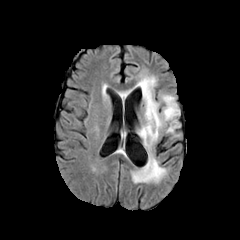
FLAIR MR image.
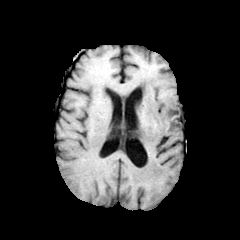
Same slice, T1-weighted magnetic resonance.
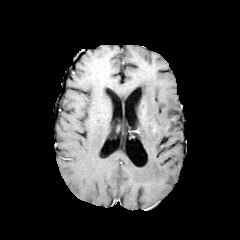
Post-contrast T1-weighted MR image.
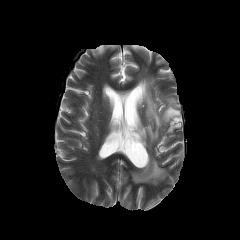
T2-weighted MR.
Image size 240x240, Head
Edema: bounding box {"x1": 132, "y1": 75, "x2": 180, "y2": 183}.